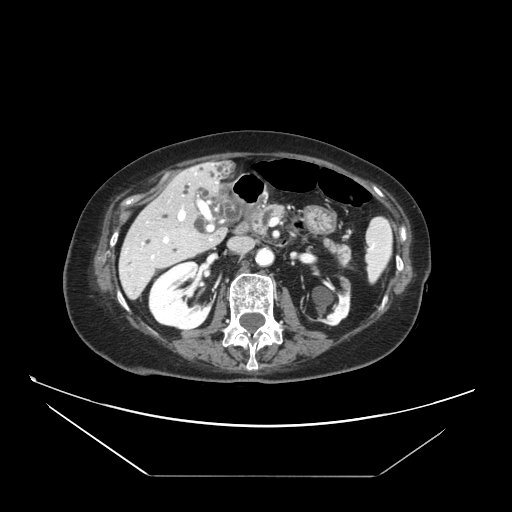

CT
2 pancreas regions appear at bbox=[251, 206, 285, 236]; bbox=[324, 240, 350, 264].